CT 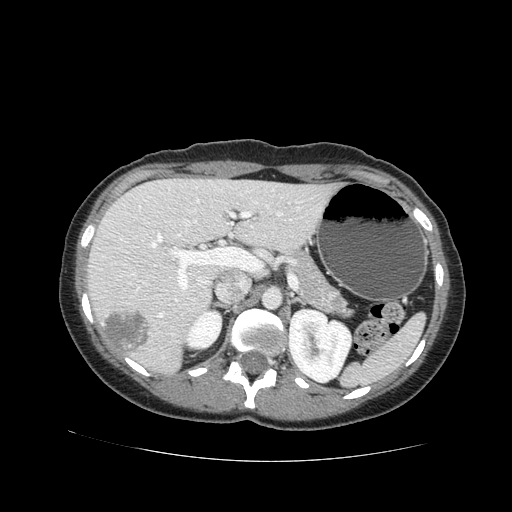
<segmentation>
  <pancreatic_tumor>(320, 290, 348, 315)</pancreatic_tumor>
  <pancreas>(291, 250, 337, 311)</pancreas>
</segmentation>